Slice 55/122; 512x512; Computed tomography 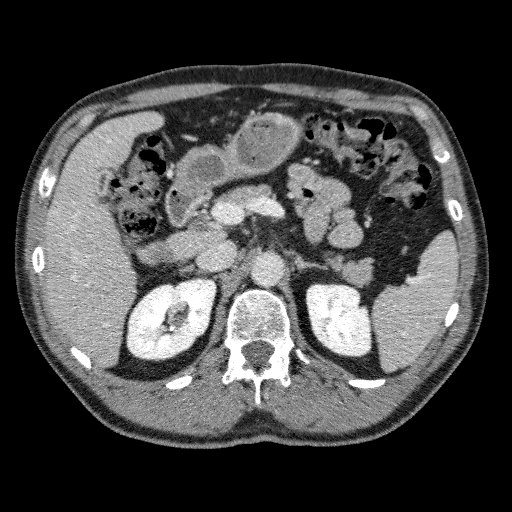 liver: {"x1": 134, "y1": 244, "x2": 151, "y2": 262}, {"x1": 45, "y1": 112, "x2": 162, "y2": 366}, {"x1": 152, "y1": 229, "x2": 226, "y2": 262} | hepatic lesion: {"x1": 144, "y1": 241, "x2": 177, "y2": 262} | kidney: {"x1": 127, "y1": 279, "x2": 215, "y2": 358}, {"x1": 307, "y1": 285, "x2": 369, "y2": 355}